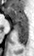
Medial temporal lobe. MR. <segmentation>
  <posterior_hippocampus>15, 23, 27, 43</posterior_hippocampus>
  <anterior_hippocampus>7, 7, 27, 22</anterior_hippocampus>
</segmentation>